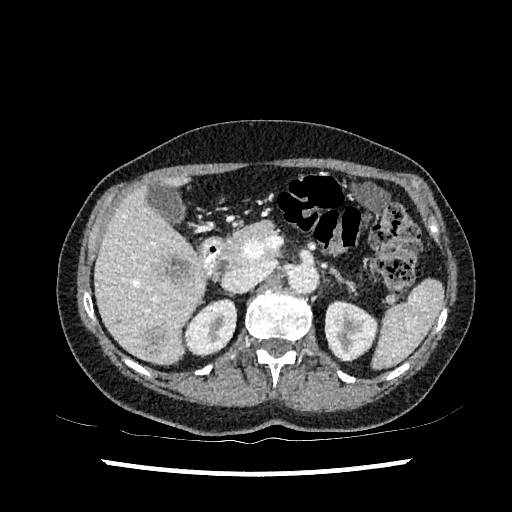 CT, 512x512 px, Liver
2 liver regions are located at 167, 178, 182, 185; 95, 186, 203, 362. 2 kidney regions are located at 186, 300, 236, 353; 325, 302, 376, 359. 2 focal liver lesion regions appear at 143, 326, 168, 354; 159, 256, 195, 286.